512x512 | CT slice

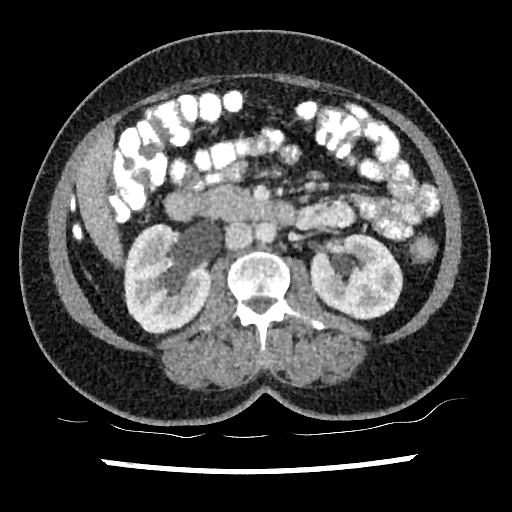 - liver: left=77, top=132, right=121, bottom=263
- kidney: left=125, top=225, right=210, bottom=332; left=311, top=235, right=401, bottom=318